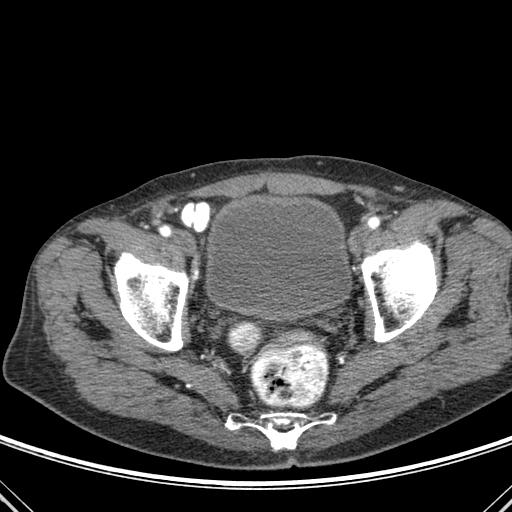
Image size 512x512, CT image
Segmented structures:
• urinary bladder: [204, 200, 351, 312]
• bone: [361, 240, 437, 342], [114, 252, 188, 351], [225, 412, 335, 449]